CT scan slice | Pelvis | Image size 512x512 | Slice index 90
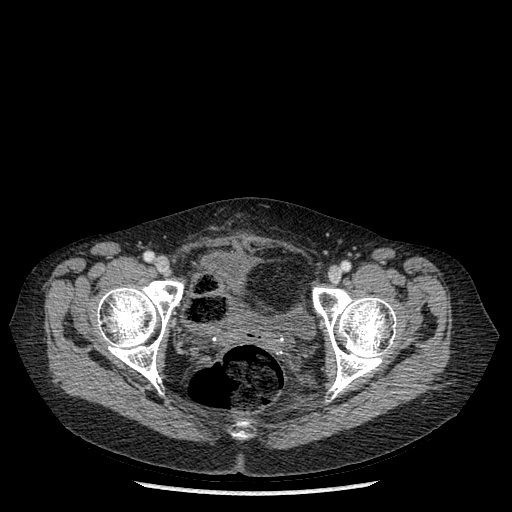

Bone — box(312, 286, 397, 400); box(234, 431, 247, 439); box(95, 279, 183, 393); box(237, 421, 247, 426).
Urinary bladder — box(197, 250, 298, 345).